512x512 | CT image
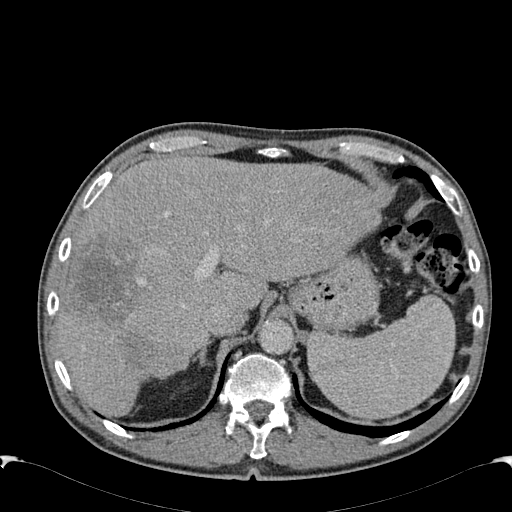

{
  "liver_lesion": [
    "66 237 146 324",
    "120 335 155 367"
  ],
  "liver": [
    "56 156 381 416"
  ]
}